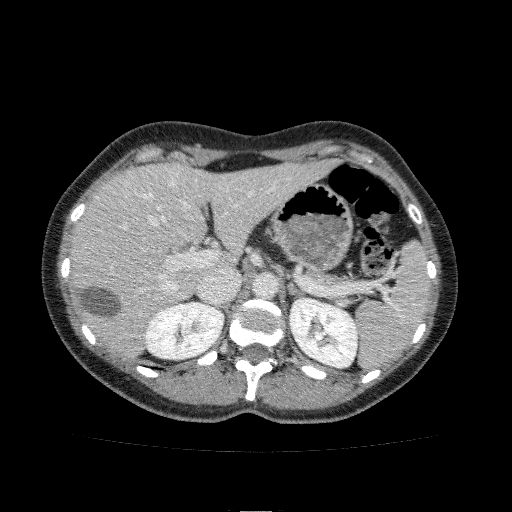
Computed tomography | Image size 512x512

Annotated regions:
* kidney: (290,299,357,367), (145,302,223,358)
* liver: (70,159,335,358)